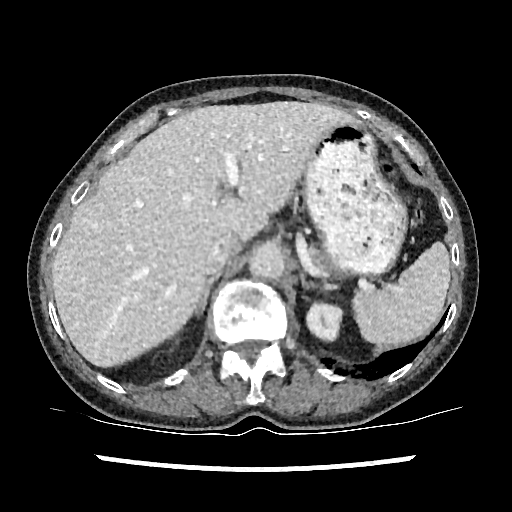
CT slice
Liver: <box>53,103,351,366</box>.